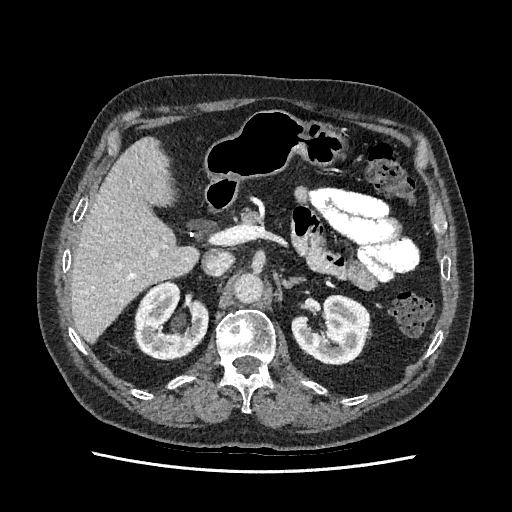 Abdomen. Image size 512x512. Computed tomography.
{
  "liver": [
    "<box>72,137,198,341</box>"
  ],
  "kidney": [
    "<box>292,295,369,363</box>",
    "<box>136,283,207,358</box>"
  ]
}